Image size 240x240
FLAIR magnetic resonance.
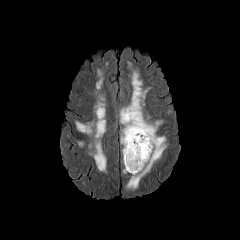
T1-weighted MRI.
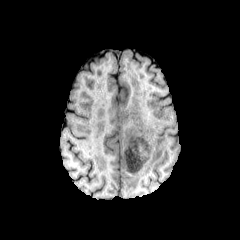
Post-contrast T1-weighted MRI.
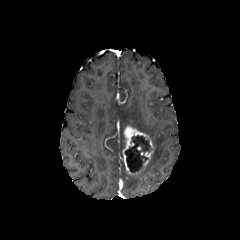
T2-weighted MR image.
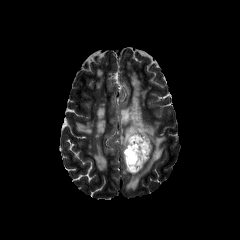
Edema: bounding box 120,70,166,190; 90,102,106,172; 75,122,94,135.
Non-enhancing tumor core: bounding box 125,135,152,173.
Enhancing tumor: bounding box 122,125,154,175.